Brain | Field of view 240 mm wide, 1.00 mm slice spacing | Slice index 83
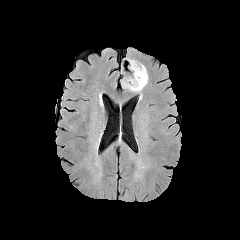
FLAIR magnetic resonance.
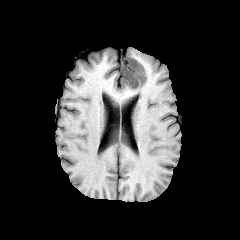
T1-weighted MR.
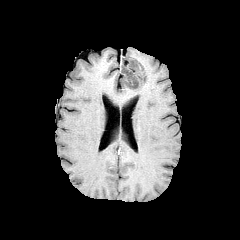
Post-contrast T1-weighted magnetic resonance.
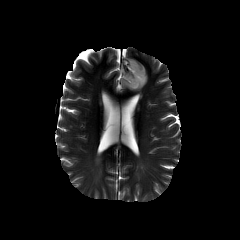
T2-weighted magnetic resonance.
Non-enhancing tumor core = 123, 61, 144, 88.
Edema = 121, 62, 148, 93; 121, 60, 137, 76.